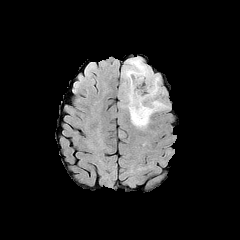
FLAIR magnetic resonance.
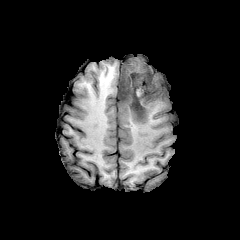
T1-weighted MRI.
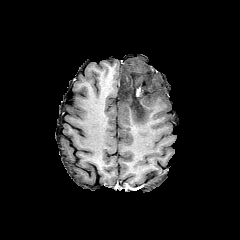
Post-contrast T1-weighted MRI of the same slice.
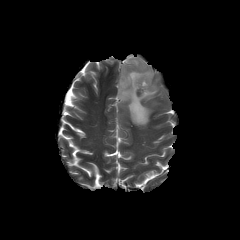
T2-weighted MR image of the same slice.
Brain, 240x240 px
<segmentation>
  <non-enhancing_tumor_core>x1=121, y1=72, x2=151, y2=112</non-enhancing_tumor_core>
  <edema>x1=120, y1=57, x2=165, y2=127</edema>
</segmentation>